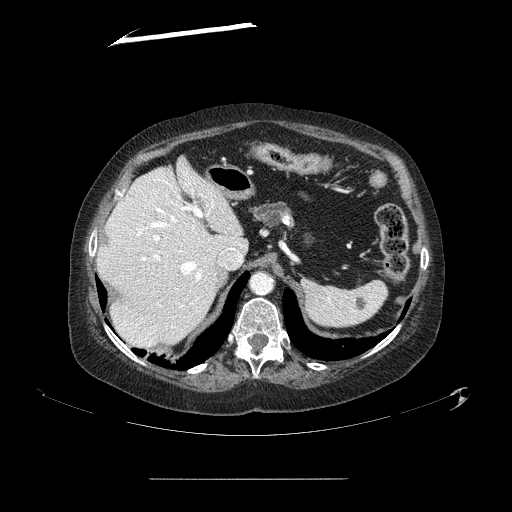
CT
{
  "pancreas": [
    "box(251, 201, 291, 226)"
  ]
}